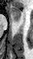
Hippocampus | MR image
The anterior hippocampus is located at 10:6:21:21.